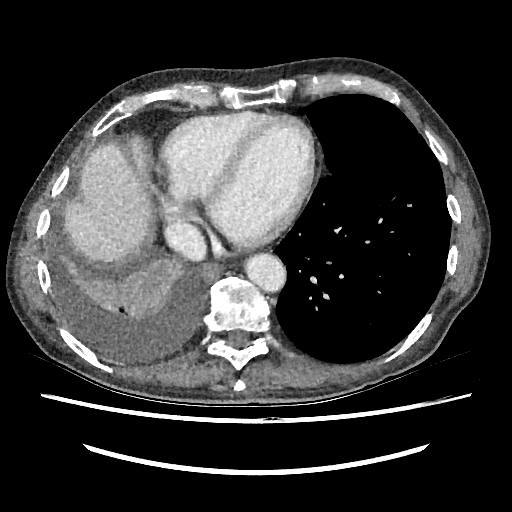 CT scan slice, 512x512
Liver — 64 137 150 260.